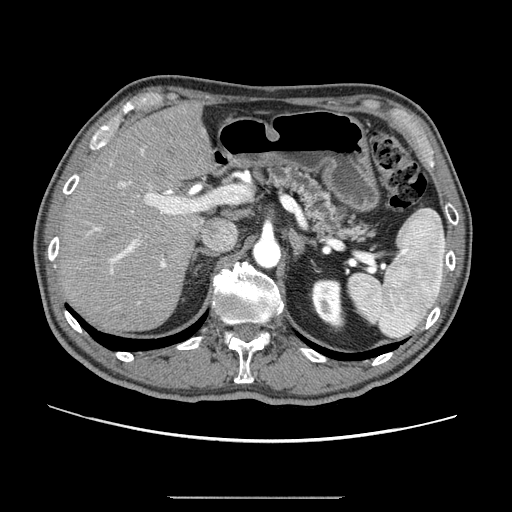
Abdomen. CT scan slice. pancreas:
  - [269,167,371,239]